Field of view 344x344 mm | CT scan slice | Slice 160 of 466

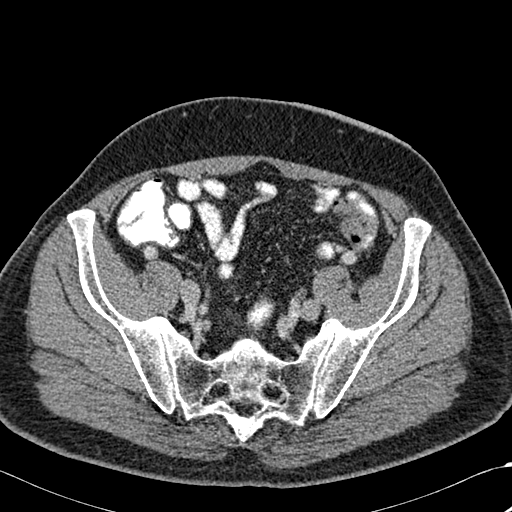

<segmentation>
  <bone>[x1=67, y1=209, x2=431, y2=440]</bone>
</segmentation>